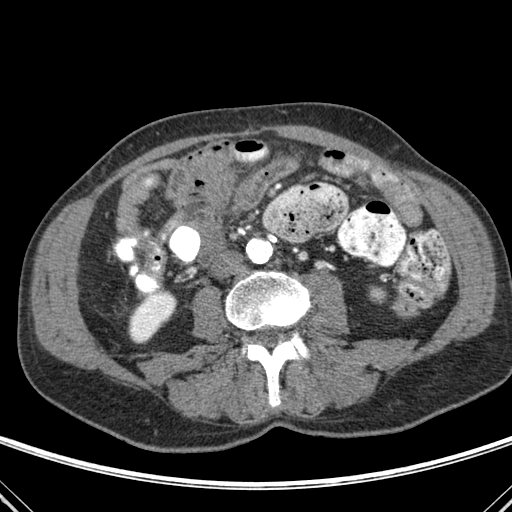

CT slice
Annotated regions:
* bone: box=[242, 333, 308, 406]; box=[225, 271, 309, 330]
* kidney: box=[130, 292, 174, 341]